Field of view 422x422 mm. Abdomen. Slice 14 of 45. Computed tomography. 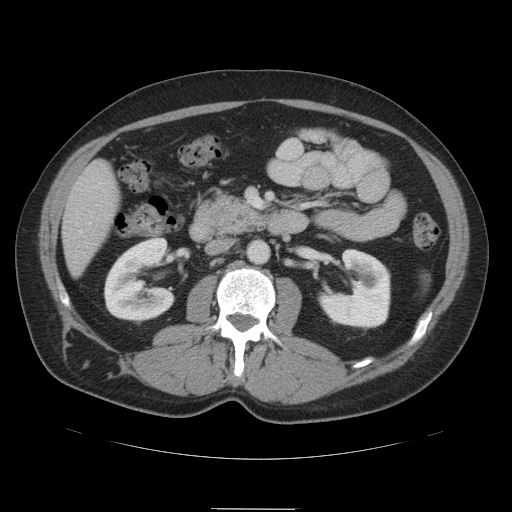 Annotated regions:
• pancreas: (201,193,269,238)